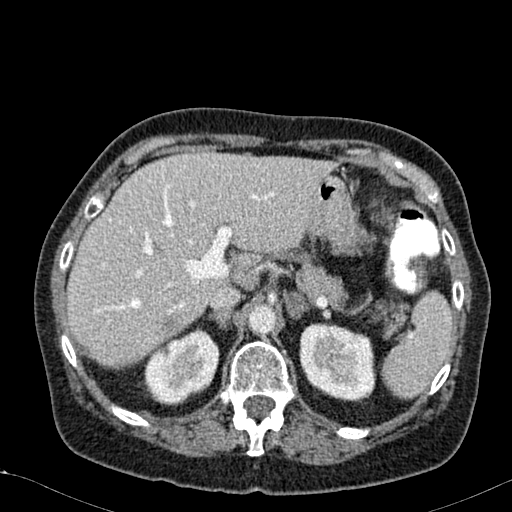

Image size 512x512 | Computed tomography
liver: {"x1": 67, "y1": 153, "x2": 334, "y2": 364} | kidney: {"x1": 300, "y1": 324, "x2": 374, "y2": 399}, {"x1": 145, "y1": 330, "x2": 218, "y2": 403} | focal liver lesion: {"x1": 165, "y1": 319, "x2": 173, "y2": 330}